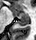
36x40 | Hippocampus | MR image
Posterior hippocampus: bounding box <bbox>15, 19, 28, 25</bbox>.
Anterior hippocampus: bounding box <bbox>12, 10, 28, 18</bbox>.